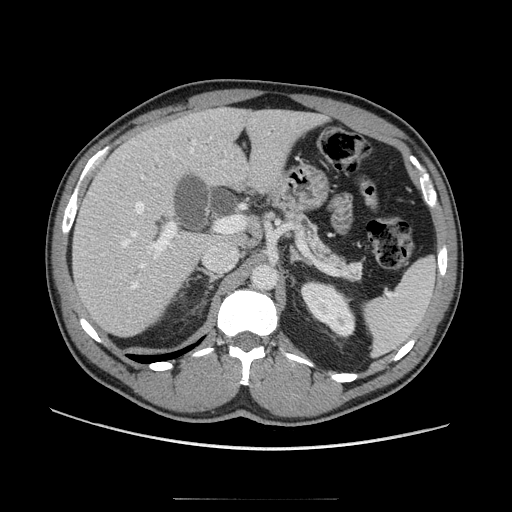

CT. pancreas: (x1=283, y1=210, x2=350, y2=271)